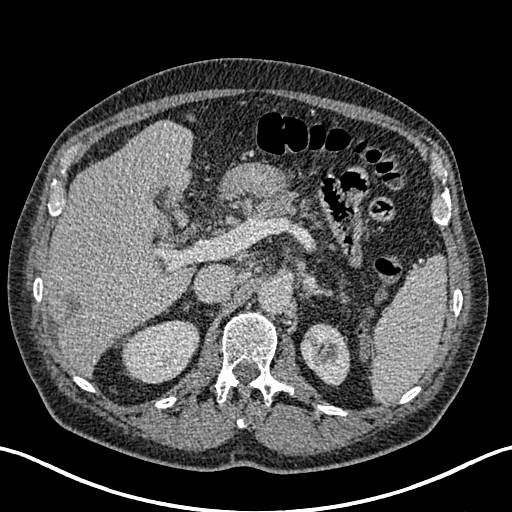
CT image

The liver is located at l=45, t=121, r=194, b=375. 2 hepatic lesion regions are bounded by l=149, t=182, r=167, b=203; l=53, t=286, r=95, b=327. 2 kidney regions are bounded by l=301, t=324, r=348, b=384; l=124, t=321, r=198, b=382.